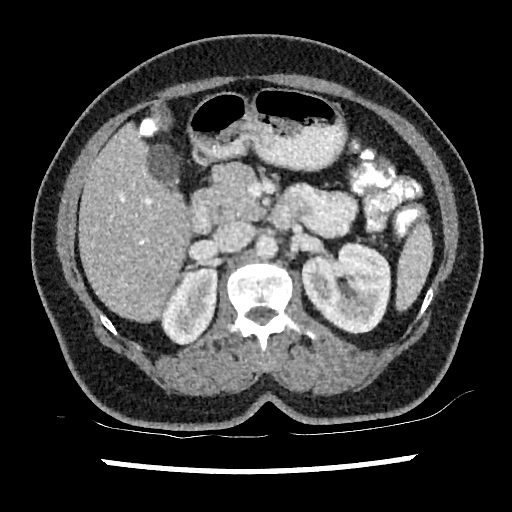
CT image.

{"kidney": ["box(302, 244, 389, 332)", "box(163, 269, 216, 343)"], "liver": ["box(79, 123, 187, 320)"], "liver_lesion": ["box(148, 145, 178, 181)"]}